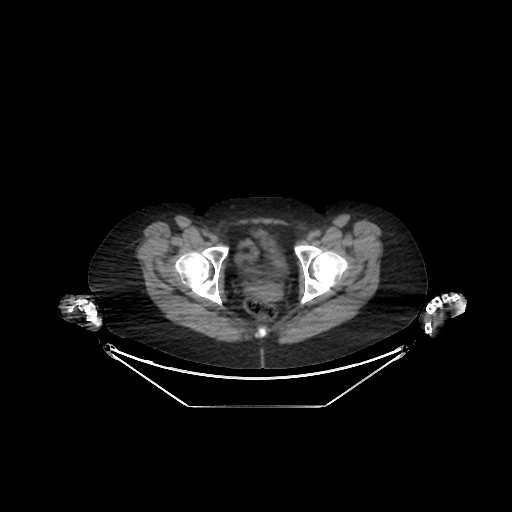

Lower abdomen; Computed tomography

The urinary bladder appears at (238, 230, 289, 282).